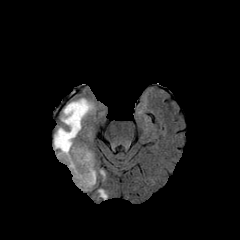
FLAIR MRI.
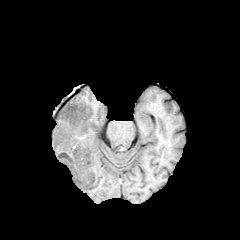
T1-weighted MR image.
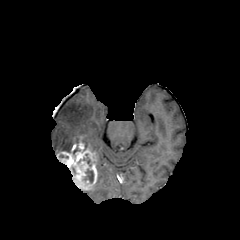
Post-contrast T1-weighted MR.
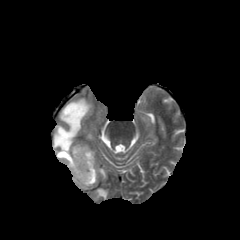
T2-weighted MRI.
3 edema regions are located at x1=94 y1=188 x2=107 y2=199, x1=53 y1=98 x2=94 y2=151, x1=97 y1=168 x2=106 y2=178. The enhancing tumor appears at x1=57 y1=144 x2=97 y2=190. The non-enhancing tumor core appears at x1=86 y1=169 x2=93 y2=182.